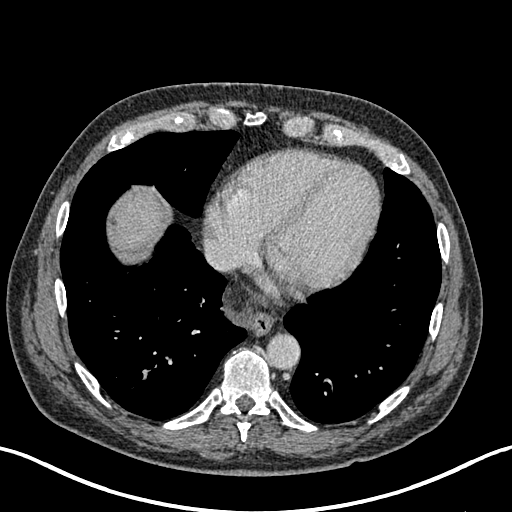

CT slice, Abdomen, Image size 512x512

{
  "liver": [
    "x1=109, y1=189, x2=170, y2=262"
  ]
}